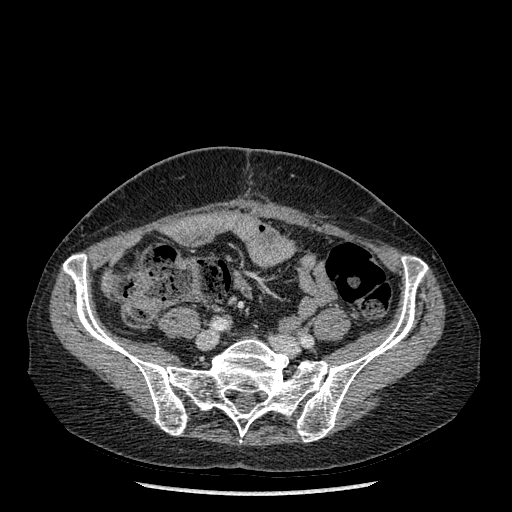

CT image. <segmentation>
  <bone><box>63,254,428,442</box></bone>
</segmentation>